Slice 72/155 | Image size 240x240 | Head
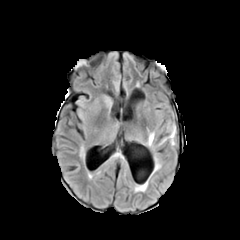
FLAIR MR.
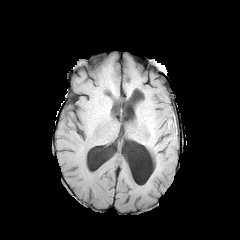
T1-weighted MRI of the same slice.
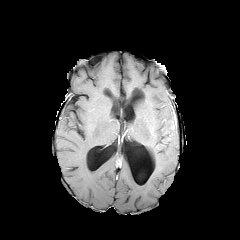
Same slice, post-contrast T1-weighted MR.
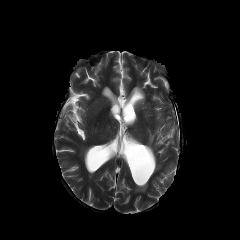
T2-weighted MR image.
3 edema regions are located at x1=134, y1=177, x2=150, y2=191; x1=145, y1=132, x2=161, y2=174; x1=159, y1=131, x2=175, y2=145.